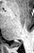 MRI slice, Hippocampus
The posterior hippocampus lies within 12, 43, 21, 46.